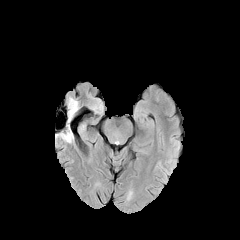
FLAIR magnetic resonance.
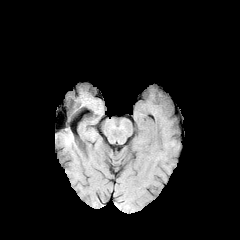
T1-weighted MR.
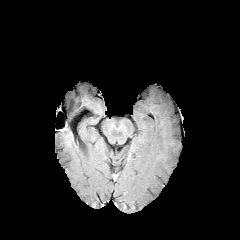
Post-contrast T1-weighted magnetic resonance of the same slice.
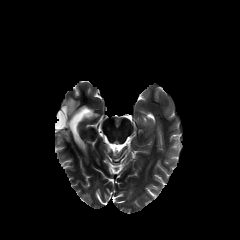
T2-weighted magnetic resonance.
Brain
2 edema regions appear at 57, 116, 78, 139; 66, 98, 79, 126.